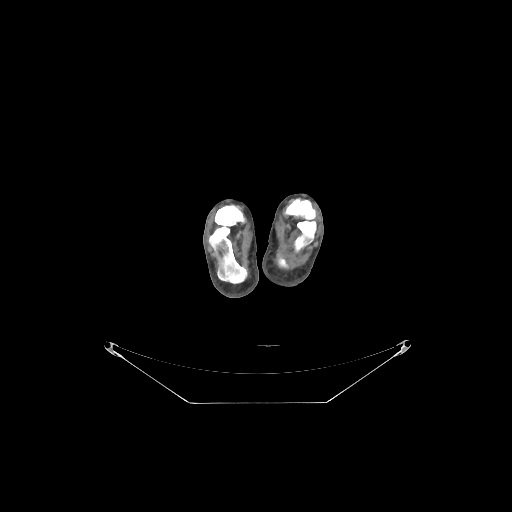
CT image

Bone = [209,205,246,283], [278,259,287,267], [284,198,316,252].